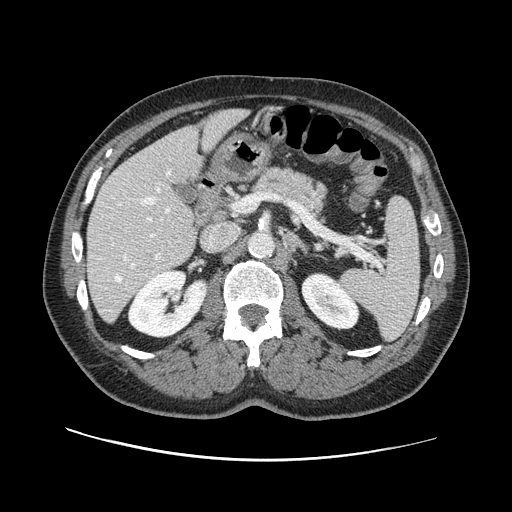

CT image.
The pancreas appears at box(247, 165, 329, 226).